Brain | Slice 113/155
FLAIR magnetic resonance.
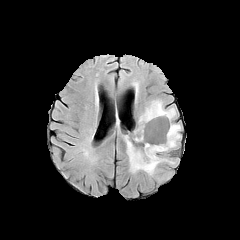
T1-weighted MR.
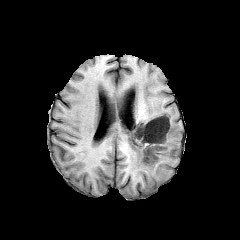
Post-contrast T1-weighted MRI.
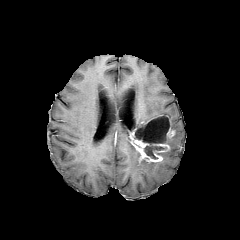
T2-weighted MR.
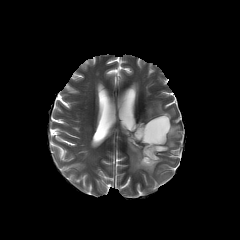
Edema: left=135, top=100, right=180, bottom=148; left=126, top=136, right=163, bottom=177.
Enhancing tumor: left=130, top=136, right=161, bottom=163.
Non-enhancing tumor core: left=132, top=116, right=172, bottom=160.